Image size 240x240; Brain
FLAIR MR.
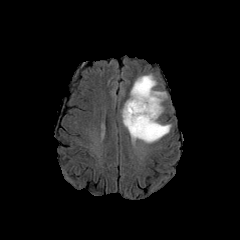
T1-weighted MR.
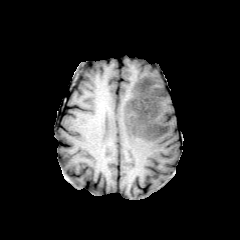
Post-contrast T1-weighted magnetic resonance.
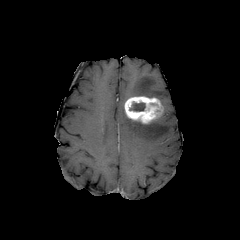
T2-weighted MRI.
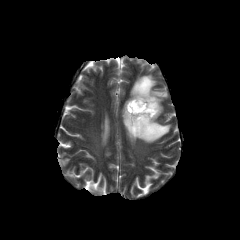
Edema: bounding box {"x1": 122, "y1": 108, "x2": 171, "y2": 143}, {"x1": 130, "y1": 74, "x2": 166, "y2": 101}.
Non-enhancing tumor core: bounding box {"x1": 129, "y1": 103, "x2": 145, "y2": 111}.
Enhancing tumor: bounding box {"x1": 124, "y1": 96, "x2": 163, "y2": 124}.